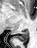 Medial temporal lobe; MR image; 37x48
<segmentation>
  <posterior_hippocampus>region(15, 31, 29, 42)</posterior_hippocampus>
</segmentation>